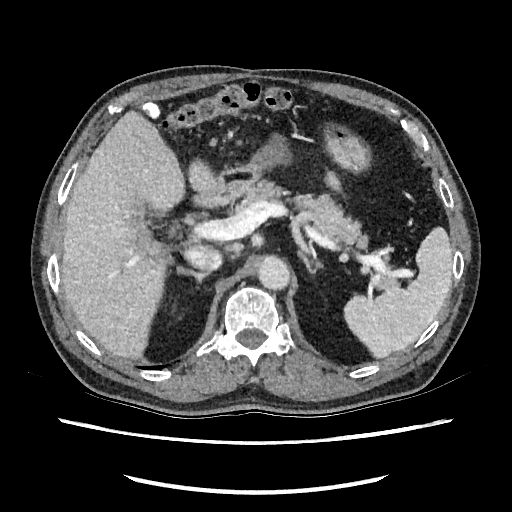
CT slice
<segmentation>
  <liver_lesion>137, 219, 168, 267</liver_lesion>
  <liver>64, 114, 184, 357; 189, 164, 213, 190</liver>
</segmentation>